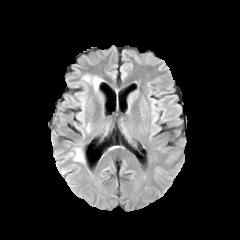
FLAIR MR.
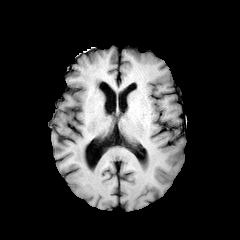
Same slice, T1-weighted MR.
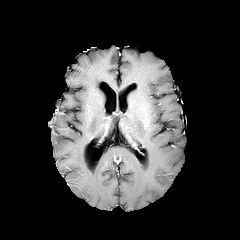
Same slice, post-contrast T1-weighted MR image.
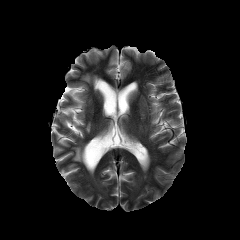
T2-weighted MRI.
• edema: box=[79, 91, 86, 119]; box=[82, 75, 101, 92]; box=[70, 146, 84, 163]